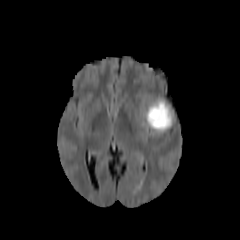
FLAIR magnetic resonance.
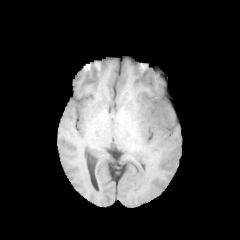
T1-weighted MRI.
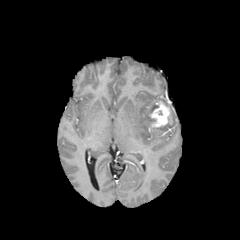
Post-contrast T1-weighted MR image.
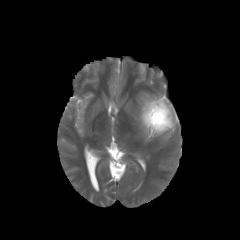
T2-weighted magnetic resonance.
240x240 px
<segmentation>
  <edema>[139, 96, 175, 141]</edema>
  <enhancing_tumor>[149, 100, 174, 128]</enhancing_tumor>
</segmentation>